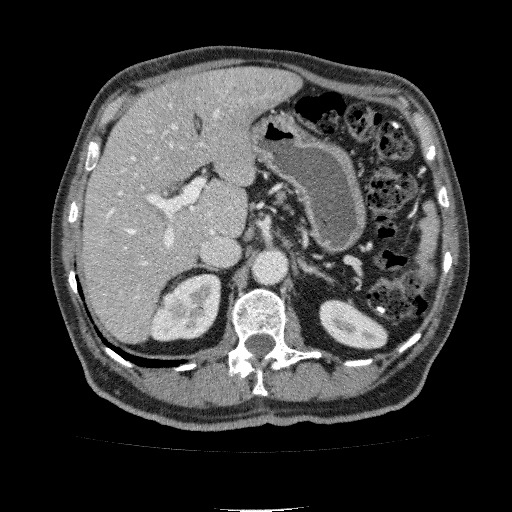

CT slice

The liver is located at <bbox>83, 67, 302, 342</bbox>. 2 kidney regions are located at <bbox>151, 275, 219, 339</bbox>, <bbox>320, 301, 386, 347</bbox>.